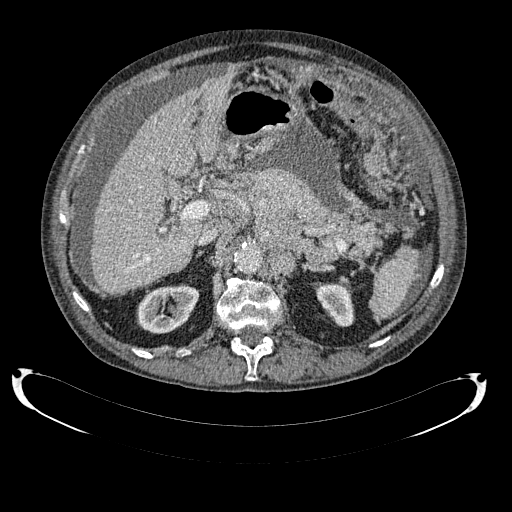 CT
• liver: l=91, t=71, r=236, b=293
• kidney: l=317, t=284, r=353, b=326; l=138, t=286, r=198, b=332